CT scan slice | Slice 5 of 139 | 512x512 px
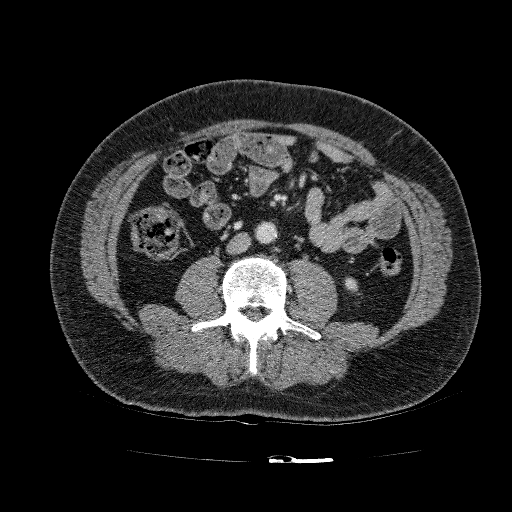
Kidney = (left=345, top=279, right=355, bottom=288).